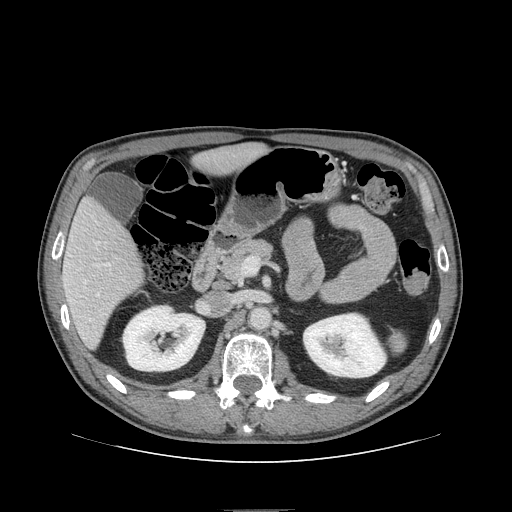 Computed tomography, 512x512

{
  "pancreas": [
    "<box>222,239,272,279</box>"
  ]
}